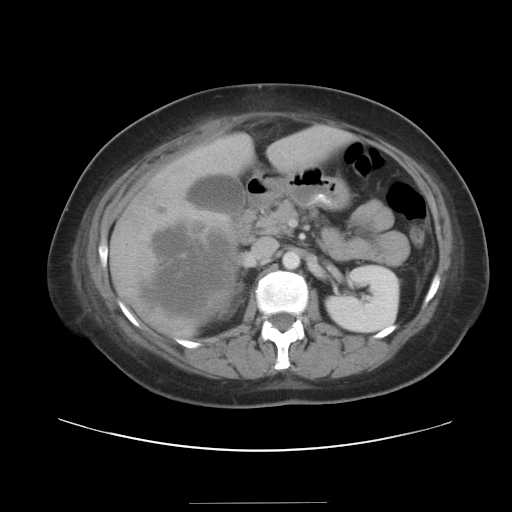

CT scan slice

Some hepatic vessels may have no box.
The liver tumor is located at region(141, 225, 234, 326).